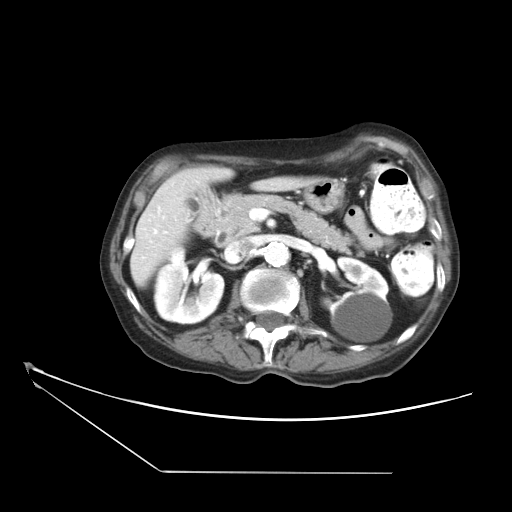

Image size 512x512; CT image
Segmented structures:
* pancreas: [207, 193, 363, 256]